Abdomen, CT image 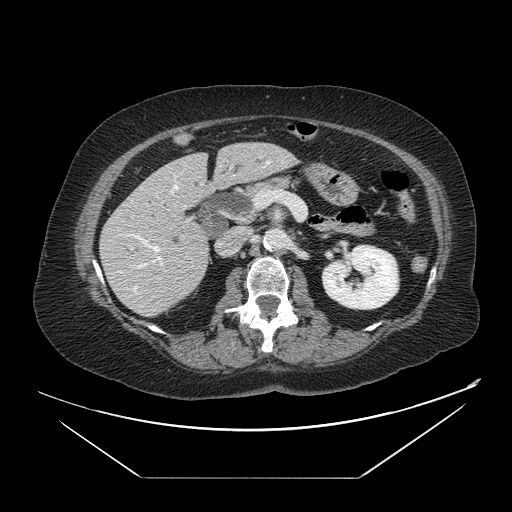
Pancreas = {"x1": 256, "y1": 177, "x2": 291, "y2": 189}.